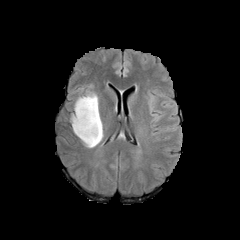
FLAIR MR.
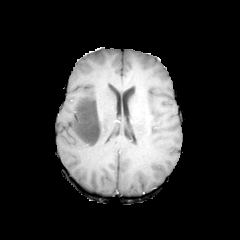
T1-weighted MR image.
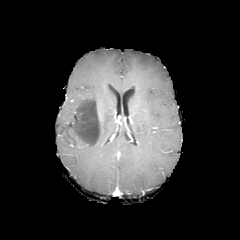
Post-contrast T1-weighted MR image.
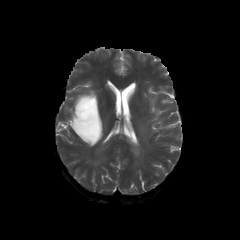
T2-weighted MR image of the same slice.
Image size 240x240
Edema = (left=148, top=97, right=159, bottom=122), (left=69, top=96, right=105, bottom=149), (left=79, top=88, right=99, bottom=112).
Non-enhancing tumor core = (left=74, top=94, right=100, bottom=141).